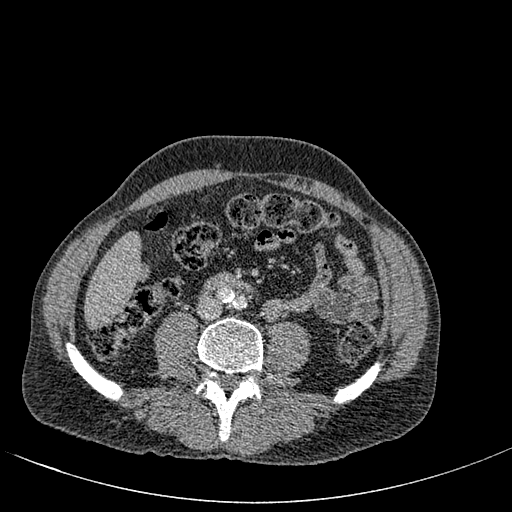
Liver. CT scan slice. The liver is at bbox=[85, 233, 139, 323].